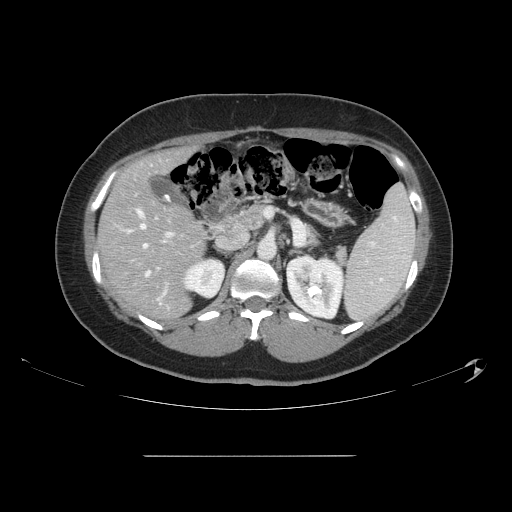
Liver. CT slice.

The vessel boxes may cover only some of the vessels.
Annotated regions:
- hepatic vessel: rect(164, 240, 165, 241); rect(163, 292, 164, 295); rect(145, 271, 149, 275); rect(137, 208, 142, 215); rect(143, 244, 146, 247); rect(140, 224, 144, 228); rect(166, 232, 171, 236)